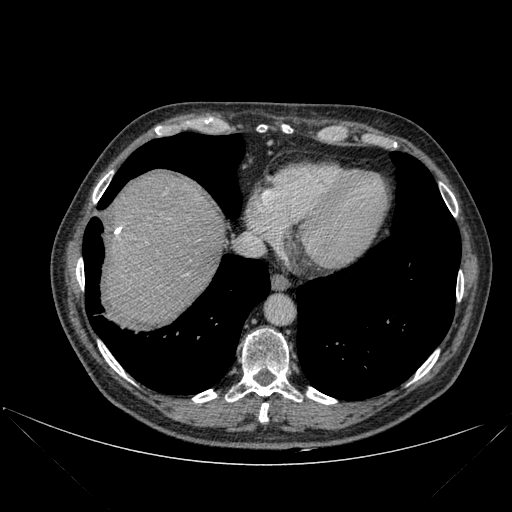 CT image; Liver; 512x512 px

<segmentation>
  <lung>bbox=[98, 132, 244, 218]; bbox=[296, 152, 460, 400]; bbox=[83, 217, 270, 394]</lung>
  <liver>bbox=[101, 174, 225, 330]</liver>
  <bone>bbox=[282, 125, 291, 132]; bbox=[98, 343, 127, 378]; bbox=[413, 351, 438, 380]; bbox=[306, 387, 336, 404]; bbox=[456, 271, 463, 300]; bbox=[442, 185, 457, 216]; bbox=[259, 403, 268, 422]; bbox=[76, 258, 84, 289]; bbox=[93, 173, 109, 203]; bbox=[226, 329, 301, 401]; bbox=[192, 389, 216, 402]</bone>
</segmentation>